CT image

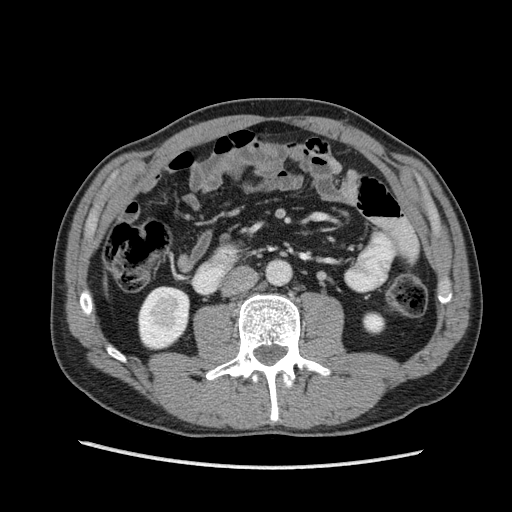

kidney:
  - 365,315,382,331
  - 139,287,188,347